37x51 px; Magnetic resonance; Hippocampus
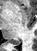
Posterior hippocampus — [8,40,20,44].